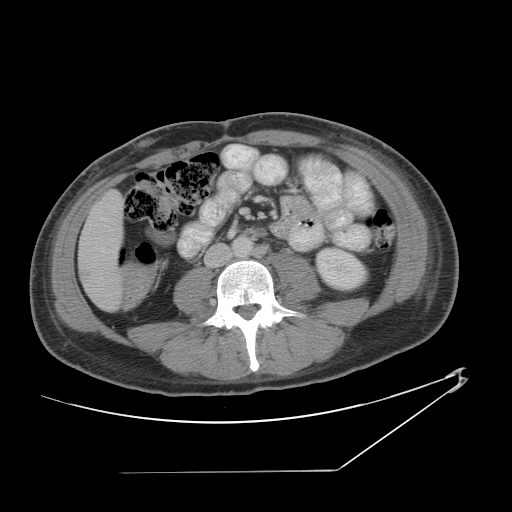 Image size 512x512 | Liver | Computed tomography
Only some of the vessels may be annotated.
Hepatic vessel — bbox=[103, 249, 114, 258]; bbox=[103, 219, 106, 220].
Liver tumor — bbox=[80, 270, 91, 282].